Image size 512x512, Image width 388 mm, CT slice

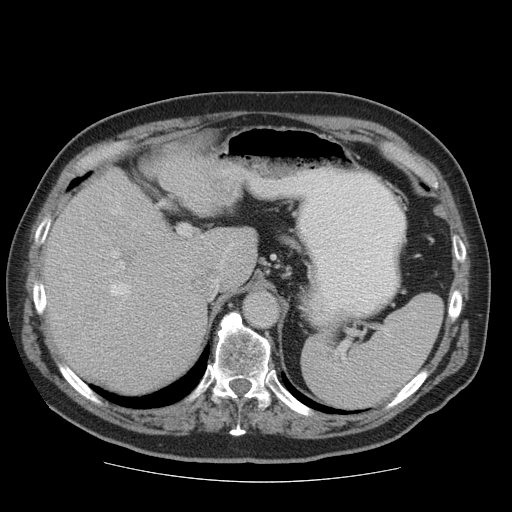

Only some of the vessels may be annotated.
- hepatic vessel: region(116, 261, 124, 268); region(166, 244, 166, 247); region(118, 304, 120, 311); region(131, 223, 135, 227); region(111, 270, 116, 272); region(159, 326, 162, 336); region(178, 227, 190, 235); region(184, 193, 188, 197); region(192, 195, 198, 198); region(111, 251, 119, 257); region(187, 182, 189, 183); region(111, 282, 129, 303)